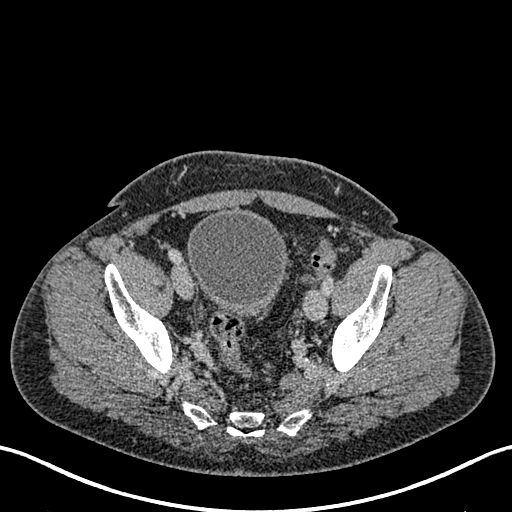 Pelvis, CT image
<segmentation>
  <urinary_bladder>rect(187, 212, 288, 319)</urinary_bladder>
</segmentation>